Image width 240 mm, 240x240
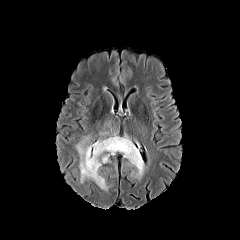
FLAIR magnetic resonance.
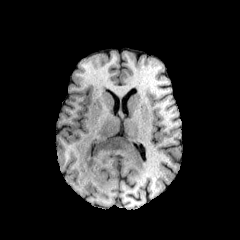
T1-weighted MR image.
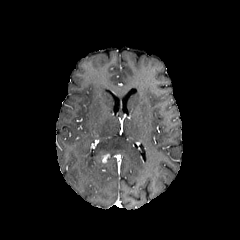
Post-contrast T1-weighted MRI.
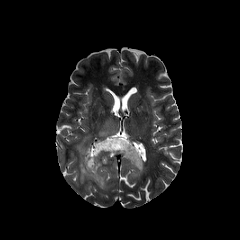
T2-weighted MR of the same slice.
Enhancing tumor: bounding box region(100, 153, 109, 163).
Edema: bounding box region(76, 135, 145, 190).